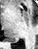

Magnetic resonance
The posterior hippocampus is at (left=11, top=39, right=17, bottom=42).